CT scan slice. Field of view 341 mm wide, 2.50 mm slice spacing. Slice index 105. Abdomen. 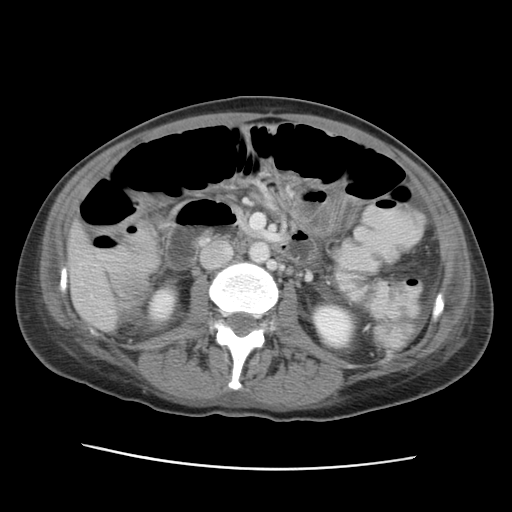
kidney:
  - (151,291,173,313)
  - (313,305,352,346)
liver:
  - (68,222,113,324)